FLAIR magnetic resonance.
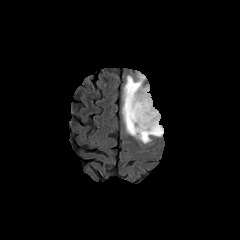
T1-weighted MR.
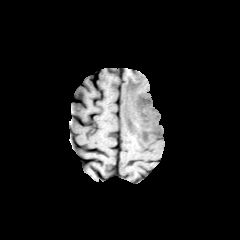
Post-contrast T1-weighted magnetic resonance.
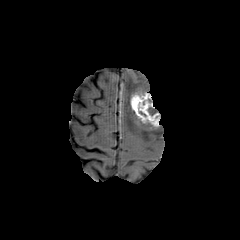
T2-weighted MR image.
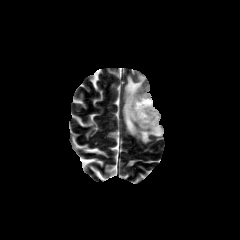
Brain
enhancing tumor: {"x1": 130, "y1": 92, "x2": 160, "y2": 131} | non-enhancing tumor core: {"x1": 148, "y1": 108, "x2": 158, "y2": 115} | edema: {"x1": 121, "y1": 70, "x2": 163, "y2": 144}